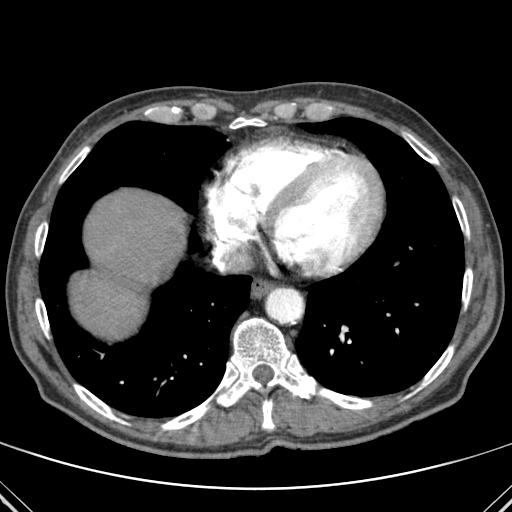

CT

Bone — [x1=230, y1=117, x2=264, y2=128], [x1=161, y1=318, x2=372, y2=429], [x1=35, y1=299, x2=49, y2=336], [x1=418, y1=346, x2=453, y2=389], [x1=406, y1=134, x2=438, y2=164], [x1=462, y1=268, x2=472, y2=306], [x1=60, y1=147, x2=89, y2=181], [x1=74, y1=384, x2=126, y2=424], [x1=453, y1=198, x2=469, y2=236], [x1=262, y1=399, x2=274, y2=429], [x1=35, y1=222, x2=47, y2=255].
Lung — [x1=295, y1=117, x2=464, y2=396], [x1=39, y1=121, x2=251, y2=417], [x1=189, y1=228, x2=201, y2=253].
Liver — [x1=70, y1=189, x2=186, y2=339].